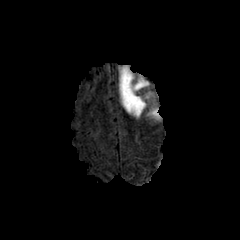
FLAIR MR image.
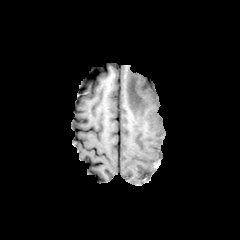
Same slice, T1-weighted MR.
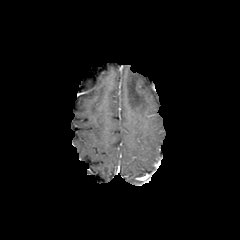
Post-contrast T1-weighted magnetic resonance of the same slice.
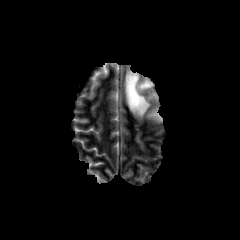
T2-weighted magnetic resonance.
240x240.
{"edema": ["bbox(120, 68, 159, 120)"]}